Lower abdomen. Computed tomography.

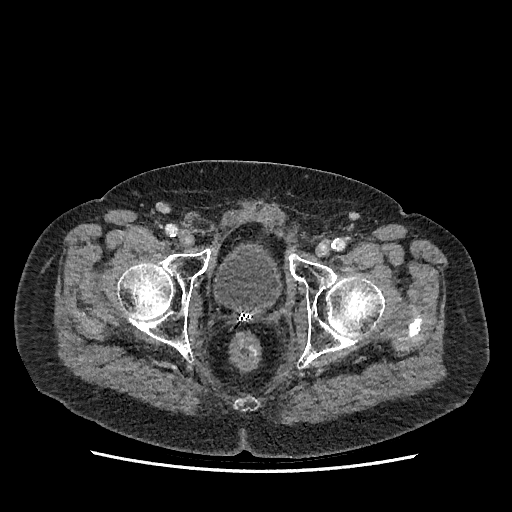 Annotated regions:
• urinary bladder: bbox=[215, 248, 279, 310]